Image width 240 mm, Head, Slice 96/155, Image size 240x240
FLAIR MR.
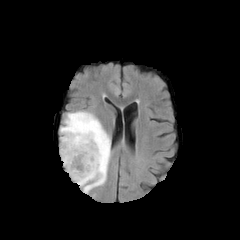
T1-weighted MR image.
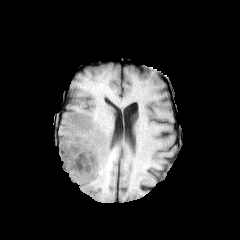
Post-contrast T1-weighted MR.
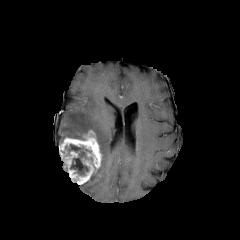
T2-weighted MRI.
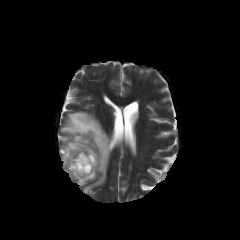
The enhancing tumor lies within 59 130 102 184. The edema is located at 60 111 110 193. The non-enhancing tumor core is bounded by 70 158 88 173.